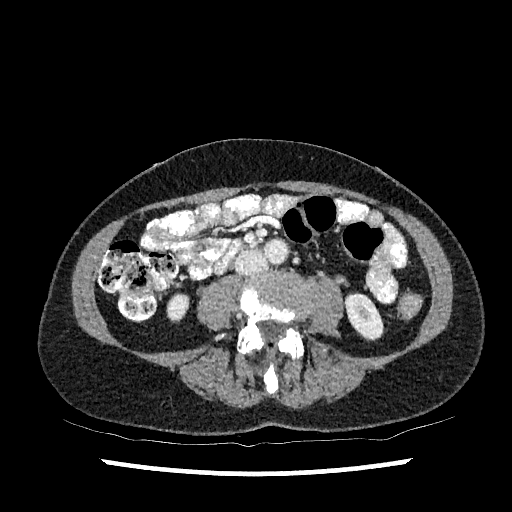

CT image
Kidney = l=346, t=294, r=382, b=338; l=168, t=295, r=187, b=319.